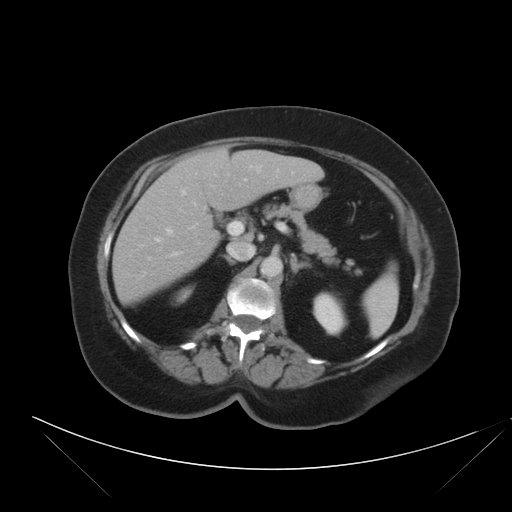

512x512; Abdomen; CT
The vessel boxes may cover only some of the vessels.
Annotated regions:
• hepatic vessel: {"x1": 166, "y1": 228, "x2": 172, "y2": 234}, {"x1": 276, "y1": 169, "x2": 278, "y2": 171}, {"x1": 191, "y1": 223, "x2": 198, "y2": 228}, {"x1": 171, "y1": 252, "x2": 180, "y2": 255}, {"x1": 147, "y1": 257, "x2": 151, "y2": 259}, {"x1": 193, "y1": 160, "x2": 195, "y2": 161}, {"x1": 181, "y1": 188, "x2": 186, "y2": 195}, {"x1": 179, "y1": 209, "x2": 181, "y2": 210}, {"x1": 292, "y1": 172, "x2": 293, "y2": 173}, {"x1": 244, "y1": 179, "x2": 246, "y2": 180}, {"x1": 249, "y1": 165, "x2": 261, "y2": 172}, {"x1": 142, "y1": 272, "x2": 145, "y2": 275}, {"x1": 204, "y1": 207, "x2": 205, "y2": 208}, {"x1": 139, "y1": 245, "x2": 143, "y2": 247}, {"x1": 155, "y1": 237, "x2": 160, "y2": 241}